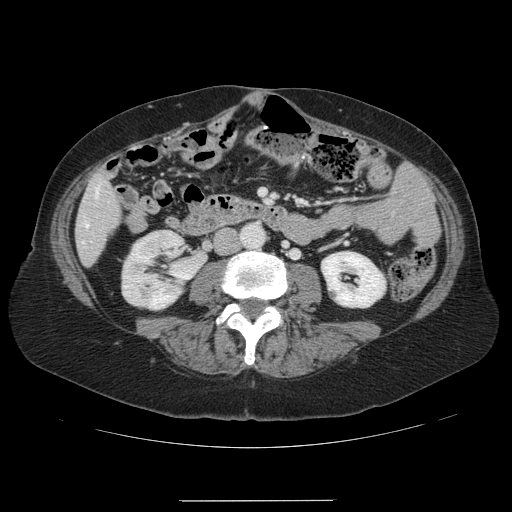

CT scan slice.

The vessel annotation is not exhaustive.
2 hepatic vessel regions appear at box(96, 186, 98, 196); box(83, 223, 87, 226).